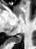 Medial temporal lobe. MRI slice. 36x49.

{
  "posterior_hippocampus": [
    "10, 35, 21, 43"
  ]
}